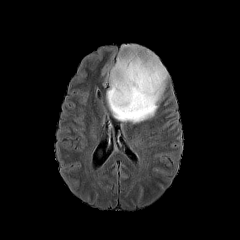
FLAIR MR image.
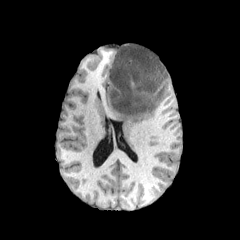
T1-weighted magnetic resonance of the same slice.
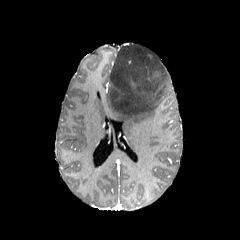
Post-contrast T1-weighted MRI.
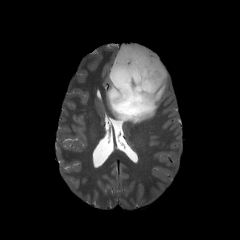
T2-weighted MR image.
Head.
<segmentation>
  <edema>105, 58, 167, 124</edema>
</segmentation>